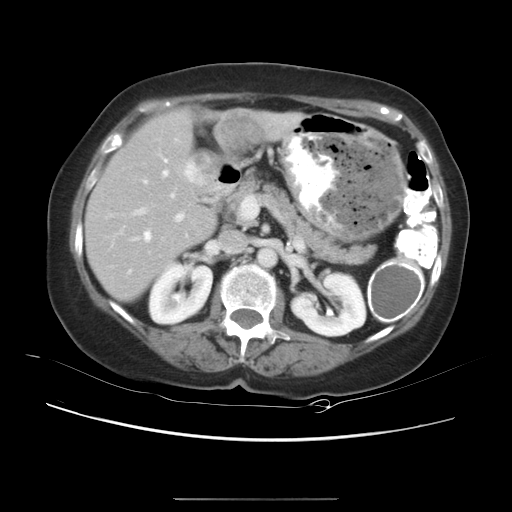

Abdomen. Computed tomography.
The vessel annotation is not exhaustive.
liver tumor: bbox=[221, 114, 268, 143] | hepatic vessel: bbox=[170, 193, 174, 197]; bbox=[162, 170, 167, 176]; bbox=[182, 164, 203, 183]; bbox=[143, 180, 147, 183]; bbox=[175, 213, 183, 221]; bbox=[290, 118, 296, 122]; bbox=[130, 230, 151, 241]; bbox=[174, 139, 179, 142]; bbox=[133, 208, 146, 214]; bbox=[128, 270, 131, 273]; bbox=[158, 154, 167, 162]; bbox=[284, 122, 289, 125]; bbox=[118, 227, 123, 234]